Image width 320 mm. Image size 512x512. Slice 477 of 519. Abdomen. CT scan slice.

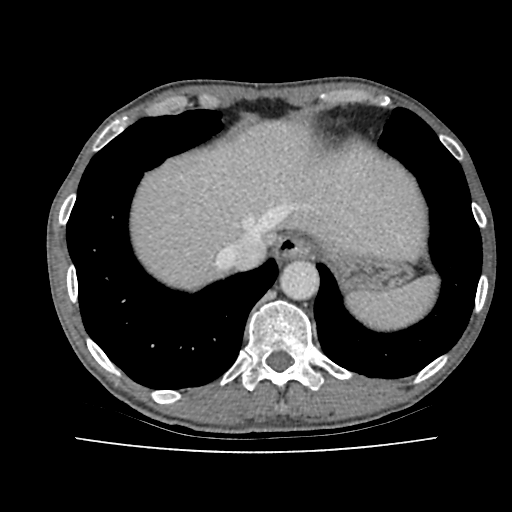

The liver is at x1=132, y1=122, x2=425, y2=285.